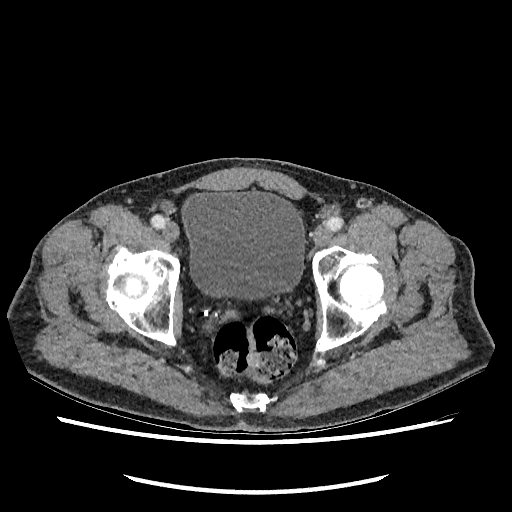 Image size 512x512. Computed tomography.

The urinary bladder is at (181,189,305,298).